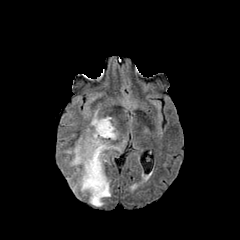
FLAIR magnetic resonance.
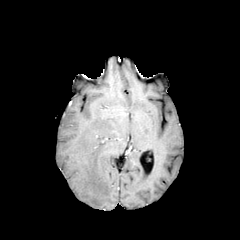
T1-weighted MR.
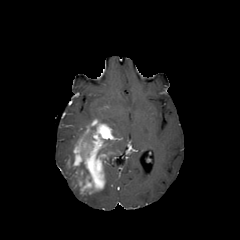
Same slice, post-contrast T1-weighted magnetic resonance.
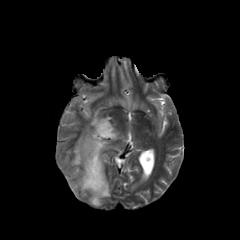
T2-weighted magnetic resonance.
{"enhancing_tumor": ["box=[73, 119, 119, 194]"], "non-enhancing_tumor_core": ["box=[75, 162, 89, 185]"], "edema": ["box=[88, 173, 110, 206]", "box=[91, 109, 118, 137]", "box=[66, 175, 79, 196]", "box=[107, 139, 126, 151]"]}